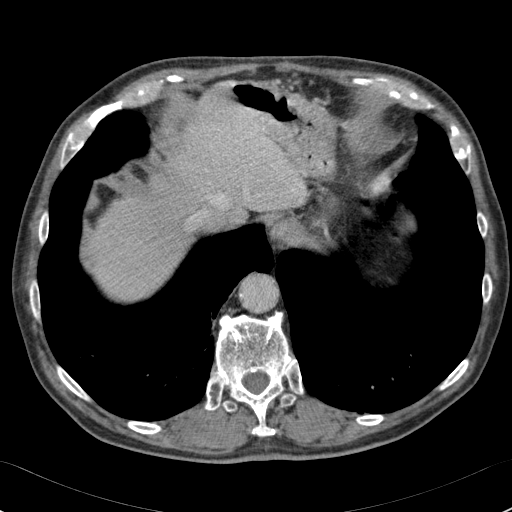
512x512 px, CT image

liver: left=94, top=92, right=295, bottom=294